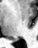
MRI slice. Hippocampus.

posterior_hippocampus:
  - {"x1": 13, "y1": 39, "x2": 17, "y2": 40}